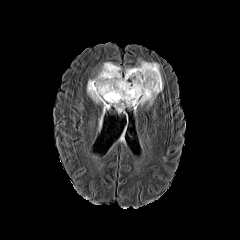
FLAIR magnetic resonance.
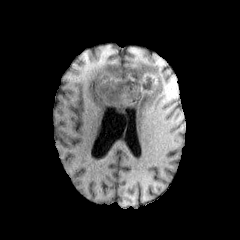
Same slice, T1-weighted MRI.
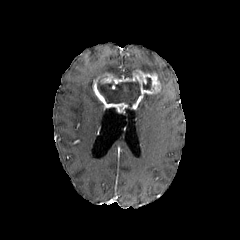
Same slice, post-contrast T1-weighted magnetic resonance.
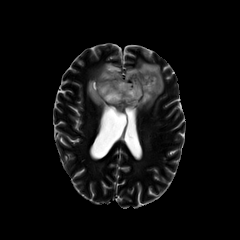
T2-weighted MR image of the same slice.
Brain
Annotated regions:
• non-enhancing tumor core: {"x1": 142, "y1": 77, "x2": 151, "y2": 90}, {"x1": 96, "y1": 81, "x2": 141, "y2": 107}
• edema: {"x1": 124, "y1": 59, "x2": 164, "y2": 99}, {"x1": 137, "y1": 93, "x2": 158, "y2": 111}, {"x1": 87, "y1": 61, "x2": 122, "y2": 104}
• enhancing tumor: {"x1": 92, "y1": 69, "x2": 160, "y2": 112}